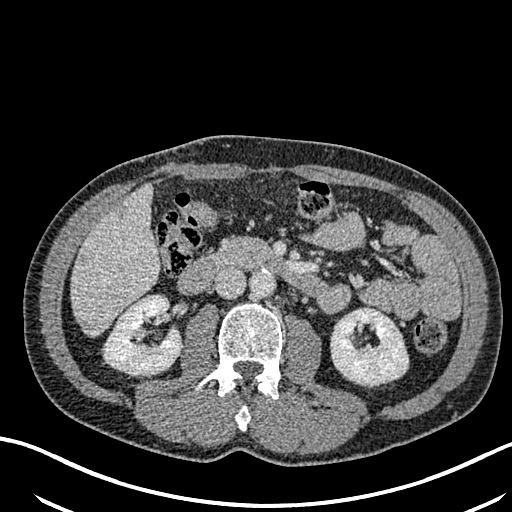 CT scan slice
Liver: bounding box <box>71,187,157,335</box>.
Liver lesion: bounding box <box>116,205,127,217</box>, <box>78,318,97,334</box>, <box>75,253,88,265</box>.
Kidney: bounding box <box>105,296,180,374</box>, <box>331,309,408,384</box>.